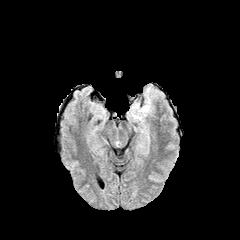
FLAIR MR.
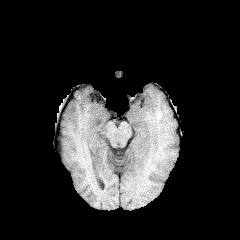
T1-weighted magnetic resonance of the same slice.
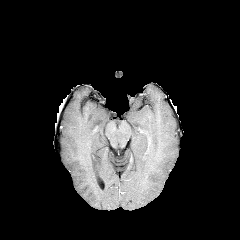
Post-contrast T1-weighted MRI.
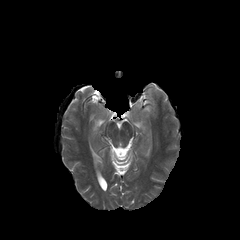
Same slice, T2-weighted MR image.
240x240.
edema: {"x1": 134, "y1": 99, "x2": 150, "y2": 116}